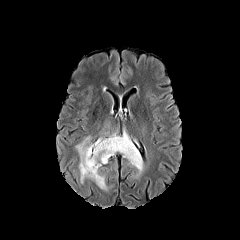
FLAIR MRI.
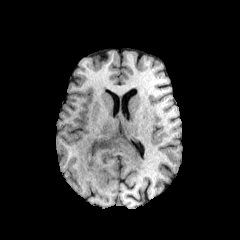
T1-weighted MR image.
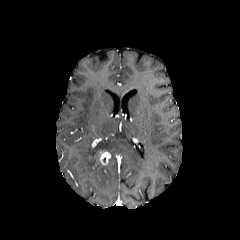
Same slice, post-contrast T1-weighted MR.
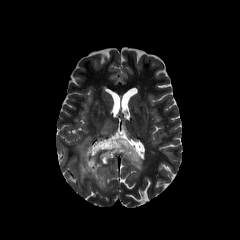
T2-weighted MR.
Head
2 edema regions are located at [93,129,143,175], [76,136,107,189]. The enhancing tumor is bounded by [100,152,110,165].